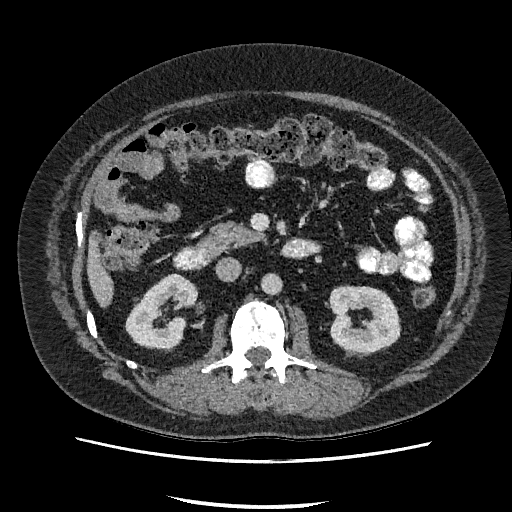 Computed tomography; Liver
2 kidney regions appear at (left=126, top=275, right=196, bottom=347), (left=331, top=287, right=399, bottom=351). The liver appears at (left=87, top=236, right=113, bottom=305).